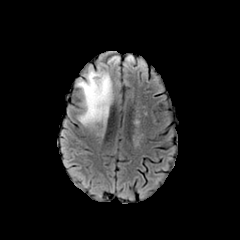
FLAIR magnetic resonance.
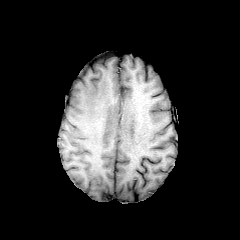
T1-weighted magnetic resonance.
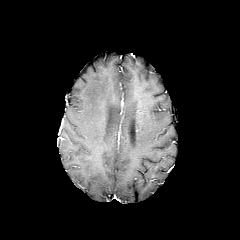
Post-contrast T1-weighted magnetic resonance of the same slice.
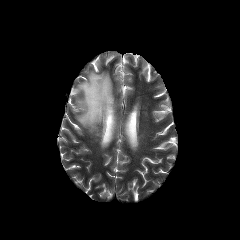
T2-weighted magnetic resonance of the same slice.
Brain; Image size 240x240
edema:
  - (x1=76, y1=67, x2=113, y2=129)